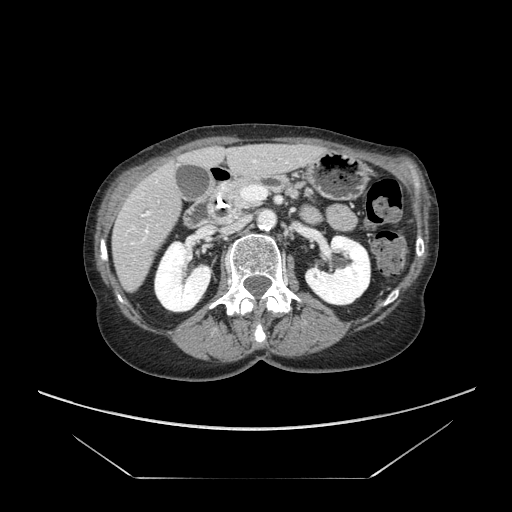
512x512 px, CT

The pancreas is bounded by l=208, t=171, r=320, b=225.